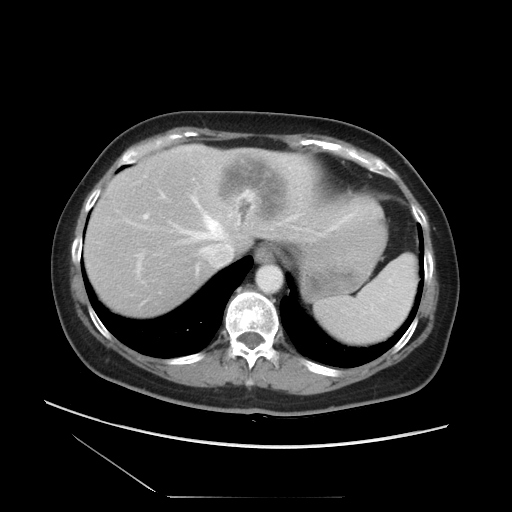

CT image. Image size 512x512.

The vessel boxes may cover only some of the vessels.
Liver tumor: x1=213 y1=150 x2=295 y2=232.
Hepatic vessel: x1=144 y1=215 x2=147 y2=218, x1=178 y1=197 x2=233 y2=265, x1=162 y1=194 x2=163 y2=196, x1=138 y1=255 x2=141 y2=272.